240x240 px, Field of view 240x240 mm
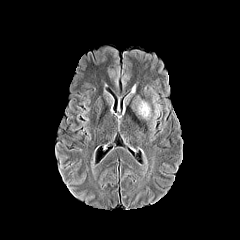
FLAIR MRI.
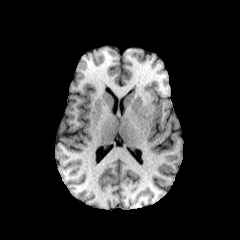
Same slice, T1-weighted MR image.
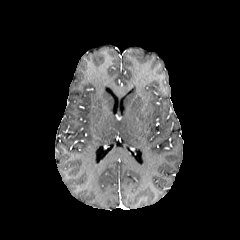
Post-contrast T1-weighted MR image of the same slice.
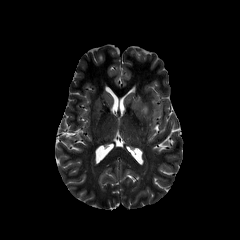
T2-weighted magnetic resonance.
Findings:
* edema: (left=137, top=93, right=161, bottom=126)